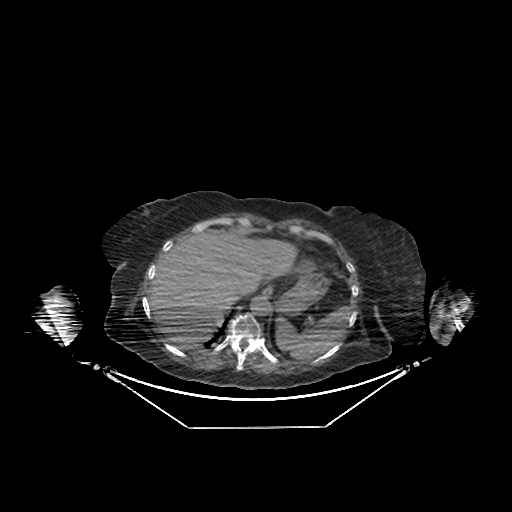
CT slice.

<segmentation>
  <liver>150,226,297,351; 298,248,305,281</liver>
</segmentation>